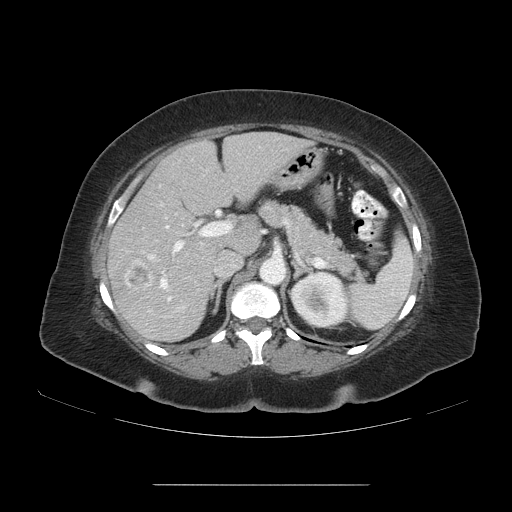 CT image, Liver

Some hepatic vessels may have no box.
Hepatic vessel — box=[165, 225, 169, 229]; box=[148, 255, 154, 259]; box=[168, 298, 169, 300]; box=[199, 221, 232, 236]; box=[160, 278, 165, 287]; box=[172, 240, 184, 254]; box=[216, 209, 220, 215]; box=[195, 222, 200, 225]; box=[214, 254, 241, 275].
Liver tumor — box=[125, 260, 152, 291].